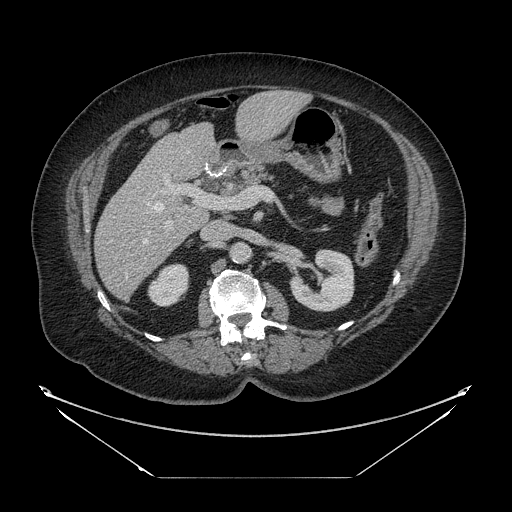 CT slice

{
  "pancreas": [
    "left=240, top=167, right=268, bottom=186"
  ]
}